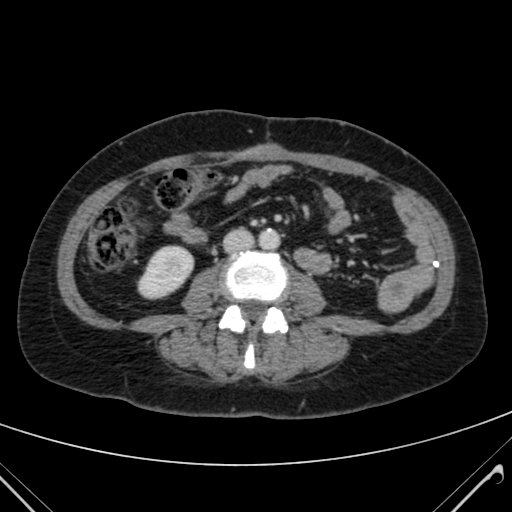

512x512 px. CT. Kidney at (140, 247, 192, 296).